Field of view 400 mm wide, 1.37 mm slice spacing | MRI slice | Slice index 97
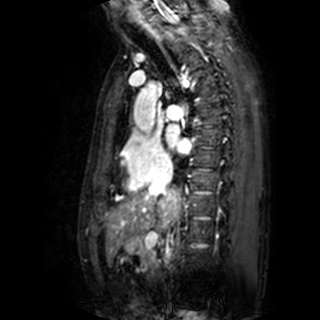 left_atrium:
  - bbox(165, 124, 190, 152)